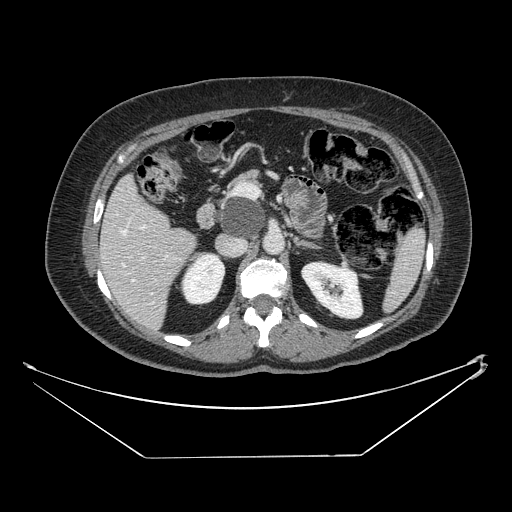

Computed tomography

Findings:
• pancreas: [229, 169, 261, 189], [211, 196, 267, 240]
• pancreatic tumor: [218, 199, 264, 237]